240x240.
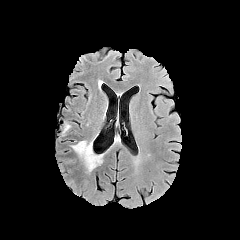
FLAIR MR.
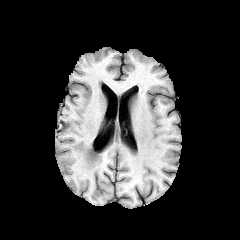
T1-weighted magnetic resonance.
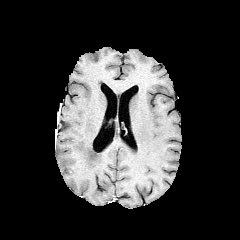
Post-contrast T1-weighted MRI.
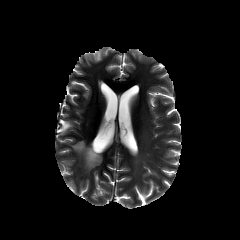
T2-weighted MRI of the same slice.
{"edema": [{"x1": 70, "y1": 140, "x2": 101, "y2": 171}]}